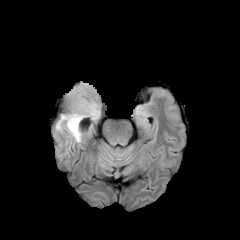
FLAIR MRI.
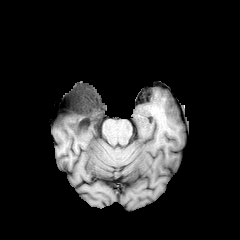
T1-weighted MRI of the same slice.
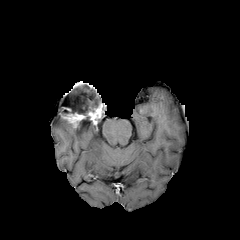
Same slice, post-contrast T1-weighted magnetic resonance.
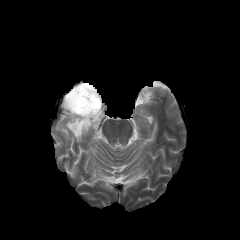
T2-weighted MR image.
Enhancing tumor: box=[62, 100, 102, 127].
Edema: box=[56, 118, 86, 142].
Non-enhancing tumor core: box=[64, 83, 100, 114].